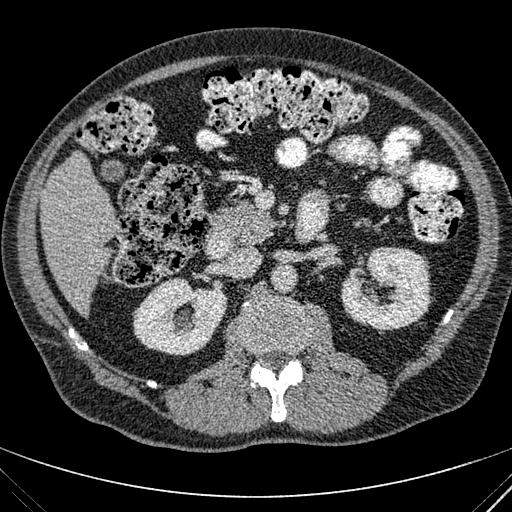

Abdomen, CT image
Liver — <bbox>41, 152, 115, 315</bbox>.
Kidney — <bbox>341, 247, 429, 329</bbox>, <bbox>134, 278, 226, 354</bbox>.